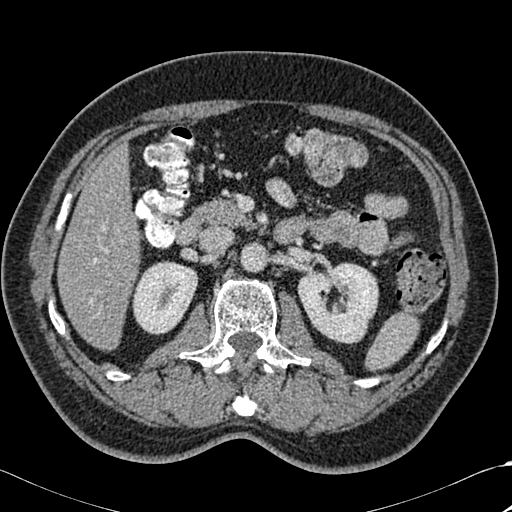

Abdomen, 512x512, CT
Kidney: <box>134,263,196,333</box>, <box>299,264,377,342</box>.
Bone: <box>49,302,64,333</box>, <box>427,325,445,352</box>, <box>180,280,309,372</box>, <box>356,378,377,387</box>, <box>233,394,255,415</box>, <box>107,371,128,380</box>.
Liver: <box>59,148,139,349</box>.